Image width 240 mm, Slice index 93, Brain
FLAIR MRI.
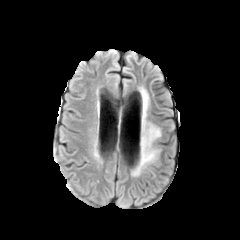
T1-weighted MR.
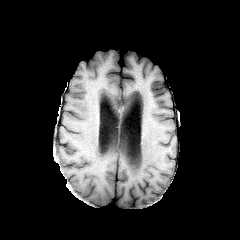
Post-contrast T1-weighted magnetic resonance.
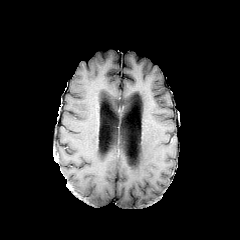
T2-weighted MRI.
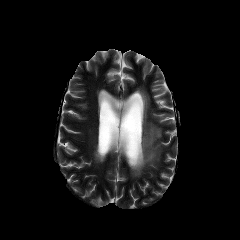
Edema at l=132, t=88, r=160, b=176.